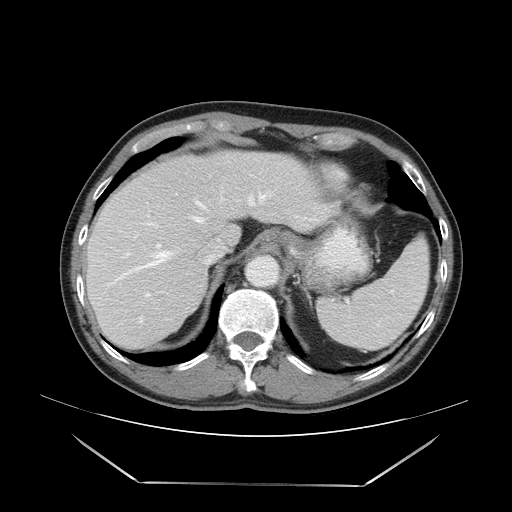 CT scan slice; Image size 512x512
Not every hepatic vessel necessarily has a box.
Hepatic vessel at box=[198, 221, 203, 222]; box=[158, 254, 165, 256]; box=[255, 212, 257, 213]; box=[251, 205, 254, 206]; box=[260, 195, 265, 199].